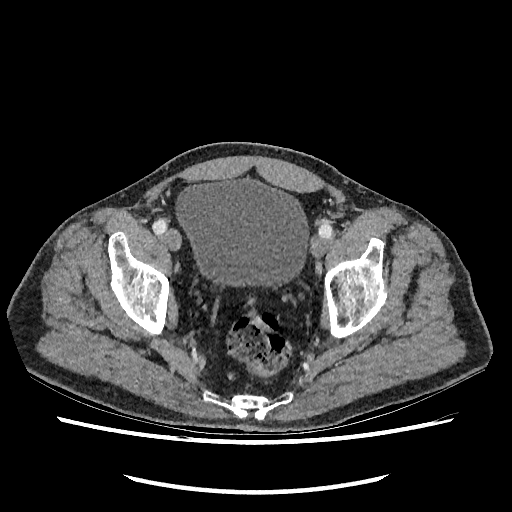 Lower abdomen | CT | 512x512
<segmentation>
  <urinary_bladder>{"x1": 176, "y1": 177, "x2": 308, "y2": 286}</urinary_bladder>
</segmentation>